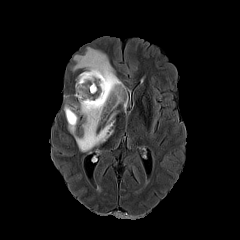
FLAIR magnetic resonance.
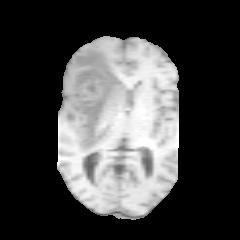
T1-weighted MR image.
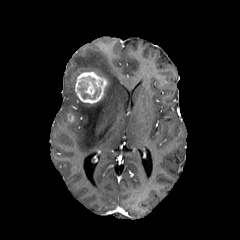
Post-contrast T1-weighted MRI.
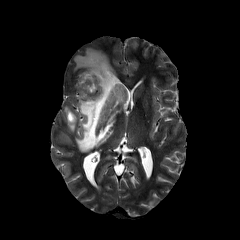
T2-weighted MR image.
Annotated regions:
- edema: 64:47:127:153
- non-enhancing tumor core: 77:82:91:99, 92:87:101:99
- enhancing tumor: 66:112:75:122, 75:71:107:103